FLAIR MR image.
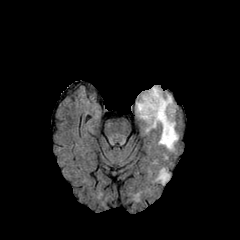
T1-weighted MR image.
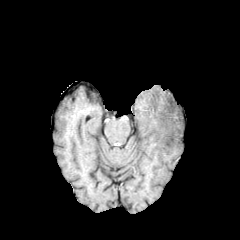
Post-contrast T1-weighted MRI.
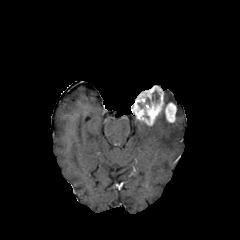
T2-weighted MRI.
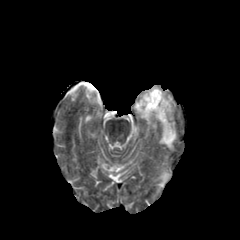
Head
3 edema regions are located at (left=165, top=93, right=172, bottom=102), (left=157, top=168, right=169, bottom=182), (left=151, top=116, right=178, bottom=151). The enhancing tumor lies within (left=131, top=85, right=176, bottom=125).